512x512, Computed tomography, Slice 495 of 751

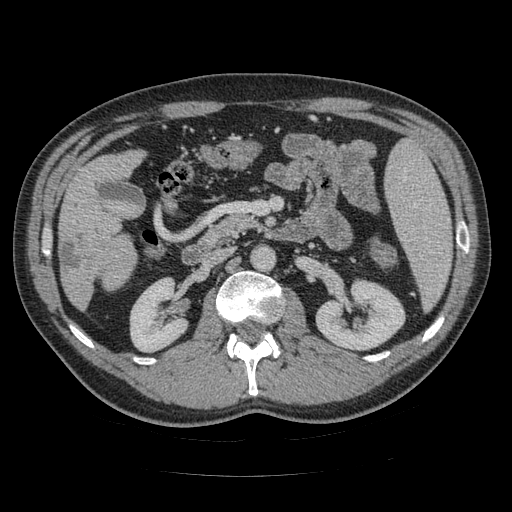
The pancreas is located at (200, 214, 254, 246).